CT; Liver 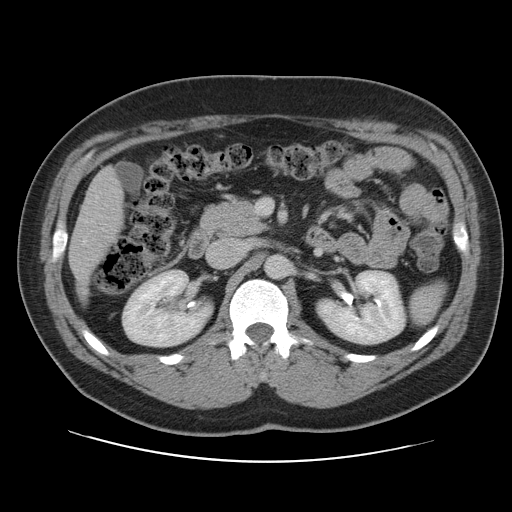 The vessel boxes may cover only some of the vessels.
7 hepatic vessel regions are located at (82, 289, 87, 293), (83, 241, 85, 243), (108, 237, 112, 240), (76, 275, 87, 285), (106, 169, 113, 172), (79, 217, 81, 219), (86, 198, 90, 202).